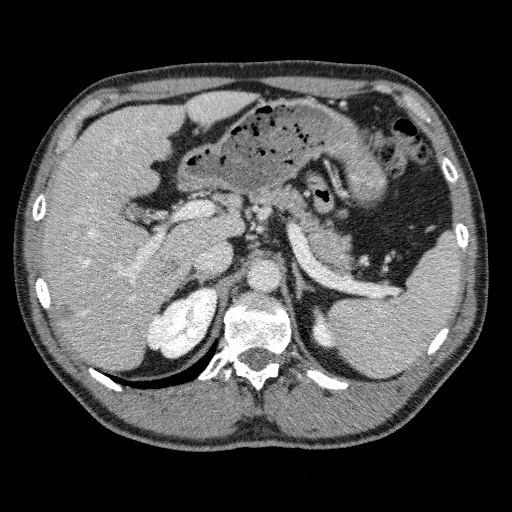
CT slice, Liver

2 liver lesion regions appear at (left=156, top=253, right=180, bottom=282), (left=54, top=302, right=74, bottom=320). The liver lies within (left=39, top=90, right=252, bottom=369). 2 kidney regions are bounded by (left=314, top=317, right=333, bottom=345), (left=147, top=288, right=216, bottom=356).